Abdomen. Computed tomography. 512x512.

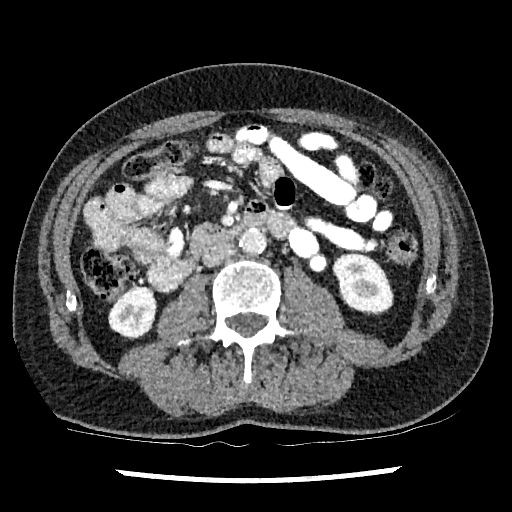 Kidney — {"x1": 334, "y1": 255, "x2": 391, "y2": 311}, {"x1": 109, "y1": 288, "x2": 155, "y2": 336}.